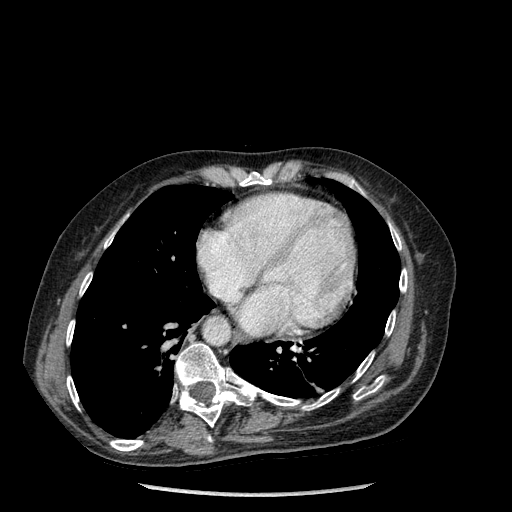 CT scan slice
{"lung": ["box=[70, 184, 232, 438]", "box=[230, 179, 400, 397]"], "bone": ["box=[385, 311, 395, 335]", "box=[172, 342, 339, 427]", "box=[66, 376, 79, 410]", "box=[389, 223, 401, 250]", "box=[347, 179, 364, 194]", "box=[104, 216, 126, 248]", "box=[110, 440, 143, 451]", "box=[399, 268, 407, 292]", "box=[353, 352, 374, 381]", "box=[237, 170, 272, 186]", "box=[66, 320, 74, 345]", "box=[79, 272, 92, 295]", "box=[353, 375, 385, 400]"]}